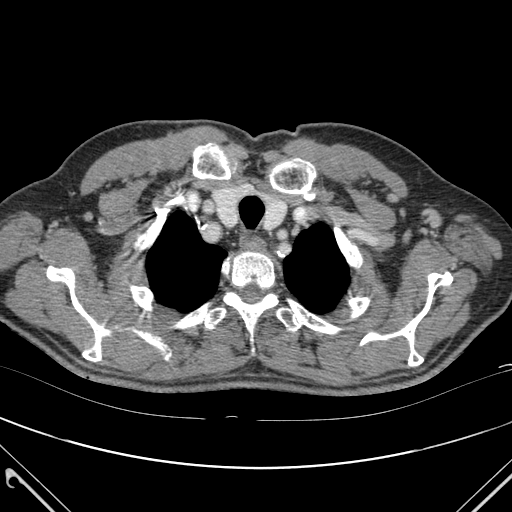 CT scan slice | Chest
* lung: region(283, 223, 349, 313); region(146, 211, 226, 312)
* bone: region(193, 143, 230, 179); region(47, 266, 108, 361); region(232, 252, 274, 287); region(271, 162, 315, 200); region(224, 292, 277, 336); region(222, 261, 229, 273); region(139, 331, 163, 349); region(175, 304, 225, 328); region(137, 198, 178, 248); region(349, 297, 369, 317); region(277, 300, 340, 333); region(360, 272, 452, 365); region(131, 286, 152, 309); region(334, 227, 361, 266)